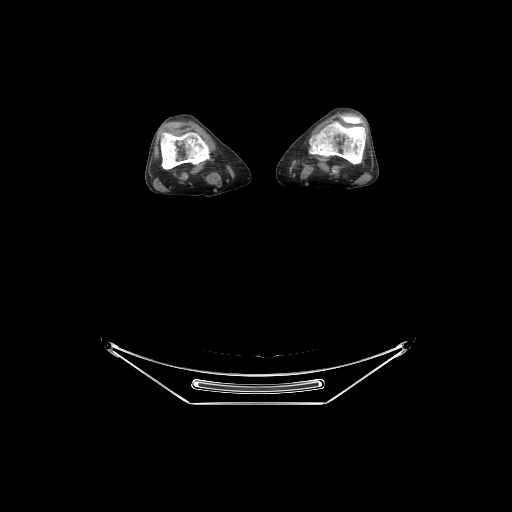
Computed tomography. Image size 512x512.
{
  "bone": [
    "box=[161, 132, 209, 169]",
    "box=[310, 114, 365, 163]"
  ]
}